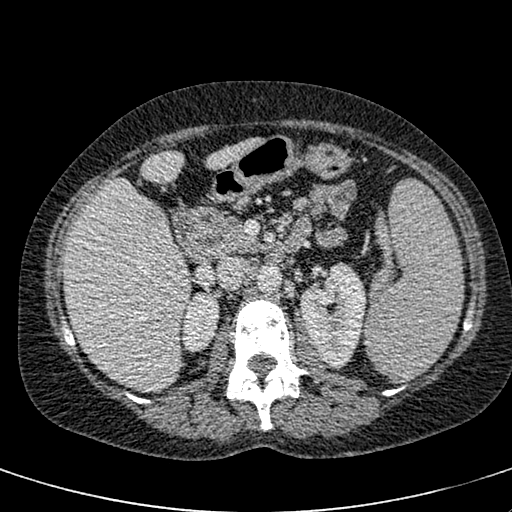 Image size 512x512, Computed tomography
Kidney: (300, 263, 365, 367), (183, 293, 218, 346).
Focal liver lesion: (141, 206, 167, 232).
Liver: (66, 179, 189, 390), (207, 138, 263, 169), (142, 151, 183, 182).